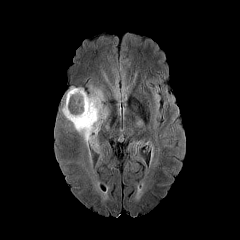
FLAIR MR.
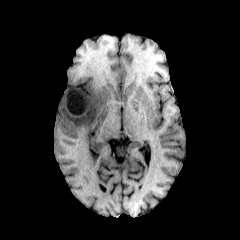
T1-weighted magnetic resonance.
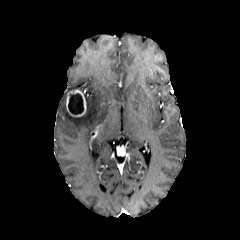
Post-contrast T1-weighted magnetic resonance.
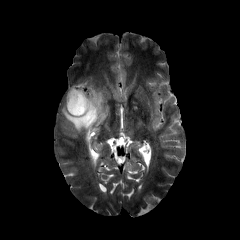
Same slice, T2-weighted magnetic resonance.
Brain
Edema at <bbox>90, 138, 100, 153</bbox>, <bbox>61, 85, 108, 169</bbox>.
Enhancing tumor at <bbox>66, 89, 86, 116</bbox>.
Non-enhancing tumor core at <bbox>68, 93, 83, 114</bbox>.